FLAIR MR image.
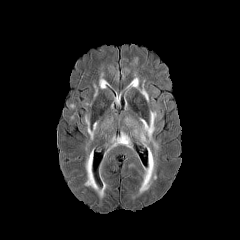
T1-weighted MR.
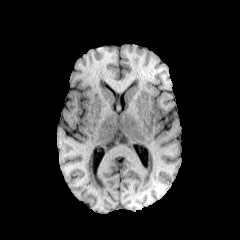
Post-contrast T1-weighted MR.
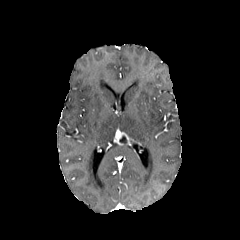
T2-weighted magnetic resonance.
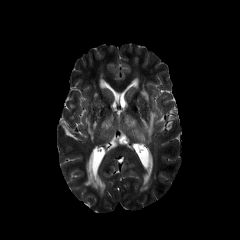
<segmentation>
  <edema>{"x1": 84, "y1": 149, "x2": 105, "y2": 198}, {"x1": 139, "y1": 111, "x2": 156, "y2": 194}, {"x1": 130, "y1": 77, "x2": 138, "y2": 88}, {"x1": 99, "y1": 79, "x2": 107, "y2": 89}, {"x1": 85, "y1": 116, "x2": 97, "y2": 139}, {"x1": 141, "y1": 84, "x2": 148, "y2": 101}</edema>
</segmentation>